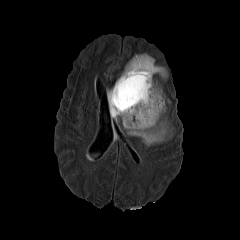
FLAIR MR.
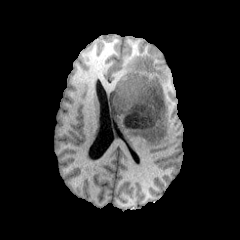
T1-weighted MRI.
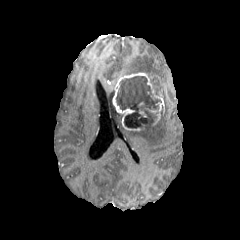
Post-contrast T1-weighted MR image.
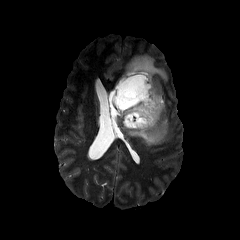
Same slice, T2-weighted MR image.
Brain
non-enhancing_tumor_core:
  - 115,76,161,130
edema:
  - 107,87,122,120
  - 126,117,171,146
  - 121,53,166,83
enhancing_tumor:
  - 112,72,164,131